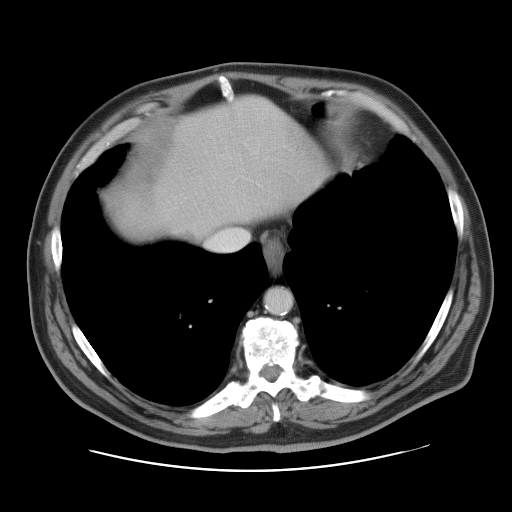

512x512; Liver; CT

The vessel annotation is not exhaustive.
Liver tumor: bounding box {"x1": 176, "y1": 230, "x2": 202, "y2": 242}.
Hepatic vessel: bounding box {"x1": 207, "y1": 228, "x2": 249, "y2": 250}.